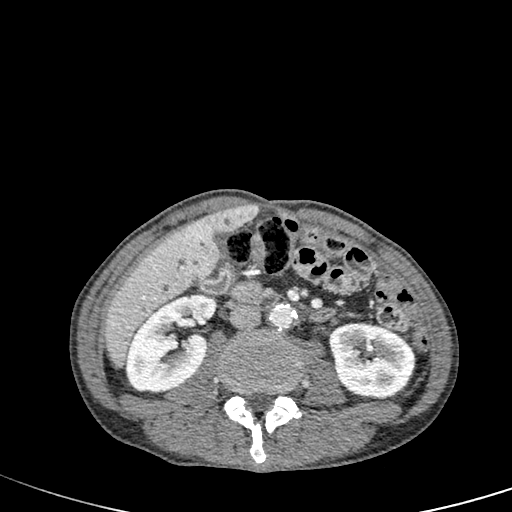 512x512 | CT

The liver lies within (104, 208, 230, 367). 2 kidney regions are located at (126, 295, 215, 391), (330, 324, 414, 397). The hepatic lesion is bounded by (216, 205, 257, 232).